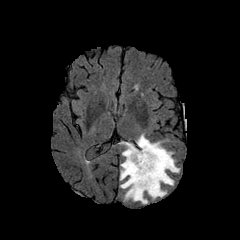
FLAIR magnetic resonance.
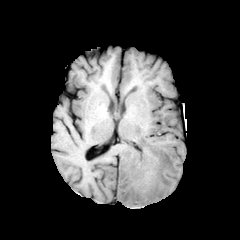
T1-weighted MRI of the same slice.
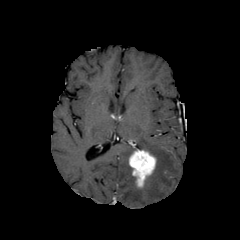
Post-contrast T1-weighted magnetic resonance.
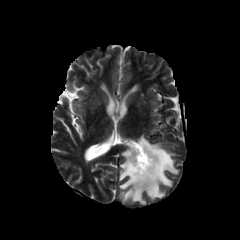
Same slice, T2-weighted MR image.
Brain
{
  "enhancing_tumor": [
    "box=[128, 146, 157, 189]"
  ],
  "edema": [
    "box=[118, 134, 179, 204]"
  ]
}